240x240; Slice 92 of 155
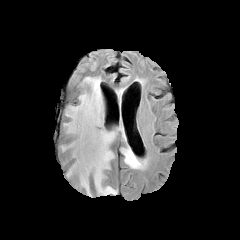
FLAIR MR.
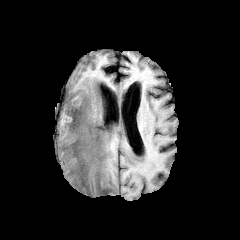
T1-weighted MR image.
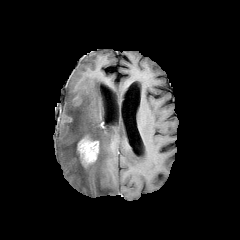
Post-contrast T1-weighted magnetic resonance.
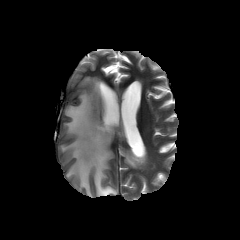
Same slice, T2-weighted MR image.
{"enhancing_tumor": ["77:137:98:167"], "edema": ["62:76:125:196", "120:147:138:167"]}